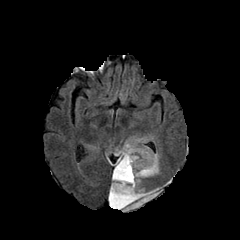
FLAIR MR.
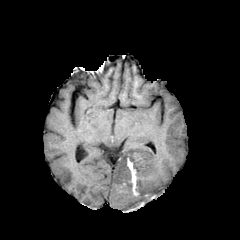
Same slice, T1-weighted MR image.
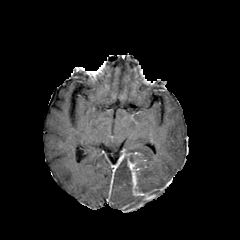
Post-contrast T1-weighted magnetic resonance.
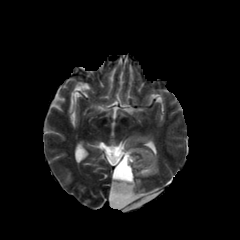
T2-weighted MR image of the same slice.
Non-enhancing tumor core = (left=119, top=191, right=143, bottom=211), (left=106, top=146, right=125, bottom=165), (left=112, top=150, right=144, bottom=193), (left=142, top=188, right=157, bottom=195).
Edema = (left=108, top=178, right=131, bottom=209), (left=136, top=136, right=150, bottom=143), (left=122, top=140, right=162, bottom=195).
Enhancing tumor = (left=112, top=149, right=129, bottom=179), (left=133, top=192, right=153, bottom=199), (left=127, top=159, right=136, bottom=186).